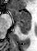
MRI slice, Medial temporal lobe

The anterior hippocampus appears at (9,8,30,21). The posterior hippocampus is at (16,22,30,33).